CT image
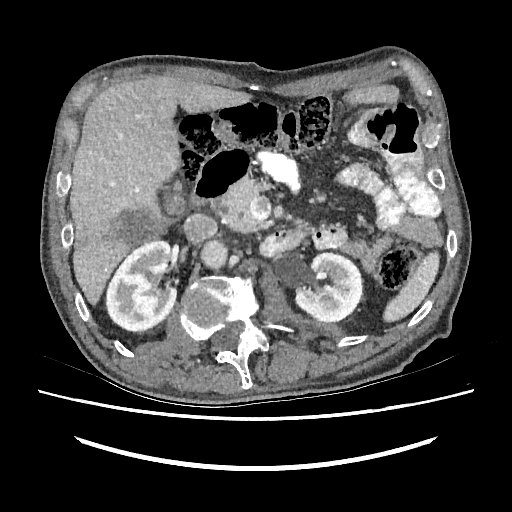
kidney:
  - (left=107, top=241, right=176, bottom=330)
  - (left=296, top=253, right=361, bottom=321)
liver:
  - (left=71, top=77, right=249, bottom=306)
focal_liver_lesion:
  - (left=105, top=209, right=161, bottom=246)
  - (left=75, top=240, right=85, bottom=249)